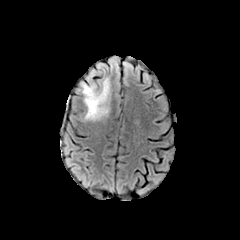
FLAIR magnetic resonance.
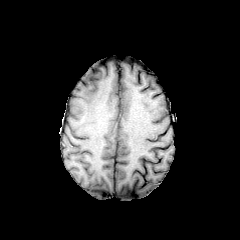
T1-weighted MR of the same slice.
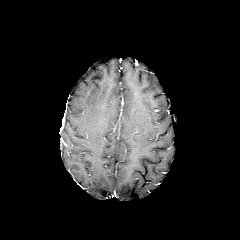
Post-contrast T1-weighted MR.
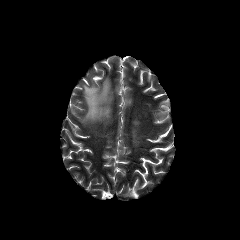
Same slice, T2-weighted magnetic resonance.
240x240
The edema lies within rect(81, 75, 110, 120).